CT slice | Slice index 71 | Image width 396 mm
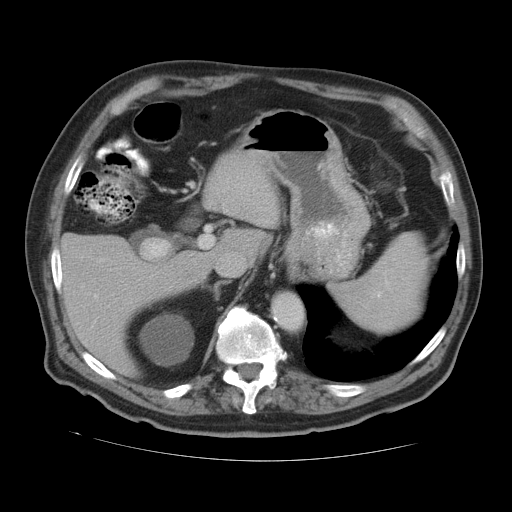
* spleen: 331,233,426,333